Head | 240x240
FLAIR MR.
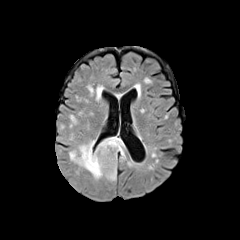
T1-weighted MRI.
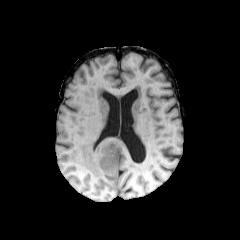
Post-contrast T1-weighted magnetic resonance.
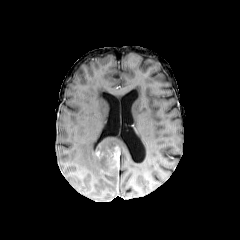
T2-weighted MRI.
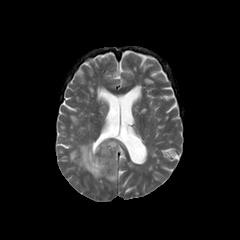
Enhancing tumor = region(100, 146, 120, 174).
Edema = region(96, 136, 126, 160); region(69, 138, 116, 181).
Non-enhancing tumor core = region(98, 144, 120, 171).